240x240 px; Slice 124/155; Field of view 240x240 mm
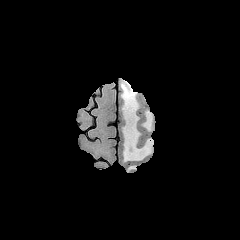
FLAIR magnetic resonance.
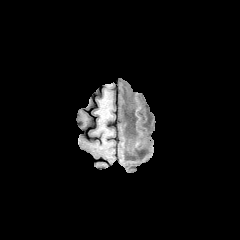
T1-weighted MR of the same slice.
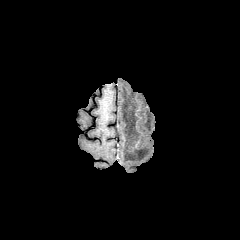
Post-contrast T1-weighted MR image.
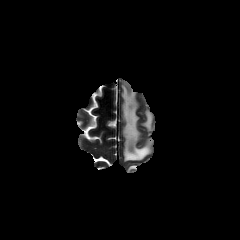
T2-weighted MRI.
The edema is at 120, 82, 151, 161.